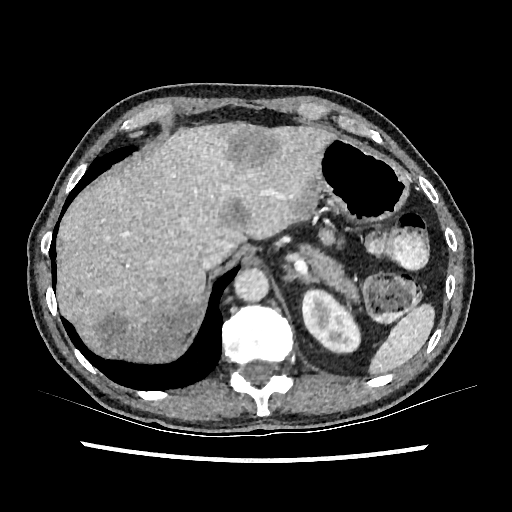
Computed tomography
<segmentation>
  <liver>59:123:337:353, 108:349:149:361</liver>
  <focal_liver_lesion>289:176:316:218, 218:196:255:229, 218:124:278:167, 92:277:200:361</focal_liver_lesion>
  <kidney>302:290:359:351</kidney>
</segmentation>